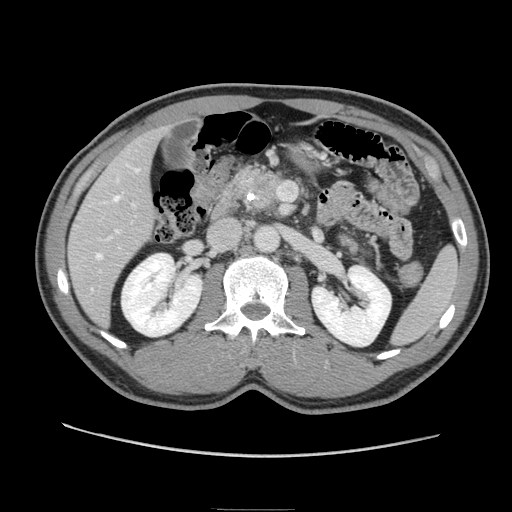

Abdomen | CT scan slice
{
  "pancreatic_tumor": [
    "x1=242 y1=170 x2=278 y2=207"
  ],
  "pancreas": [
    "x1=335 y1=228 x2=363 y2=259",
    "x1=234 y1=166 x2=287 y2=212"
  ]
}